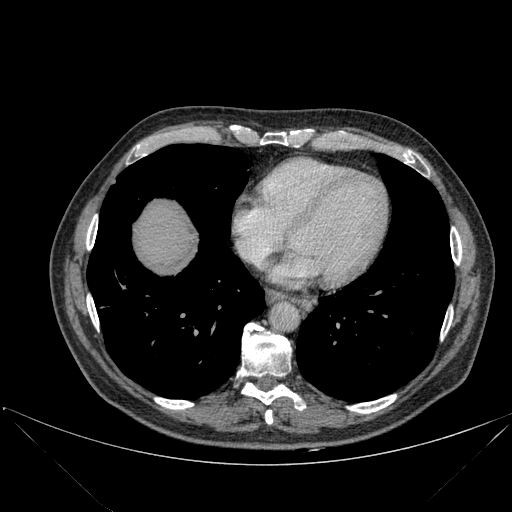 CT image | Abdomen
The liver is at 133:199:197:267. 12 bone regions appear at 154:398:193:409, 404:151:414:162, 242:383:305:410, 450:227:461:264, 265:410:272:424, 441:309:452:339, 239:323:291:376, 260:132:287:145, 348:394:396:413, 86:295:98:330, 86:214:97:249, 136:145:145:156. 2 lung regions are bounded by 87:144:264:398, 296:153:454:401.